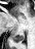 Magnetic resonance | Hippocampus | Image size 35x49

posterior_hippocampus:
  - rect(12, 32, 24, 42)